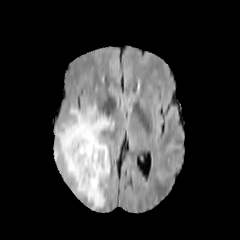
FLAIR MR.
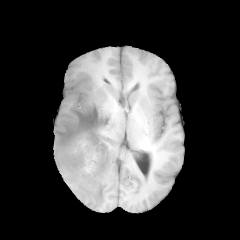
T1-weighted magnetic resonance.
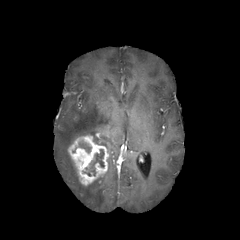
Post-contrast T1-weighted MR image.
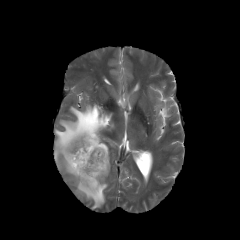
Same slice, T2-weighted magnetic resonance.
Brain
{"edema": ["[53,103,113,209]"], "enhancing_tumor": ["[68,135,108,185]"], "non-enhancing_tumor_core": ["[86,148,104,176]", "[79,142,91,153]"]}